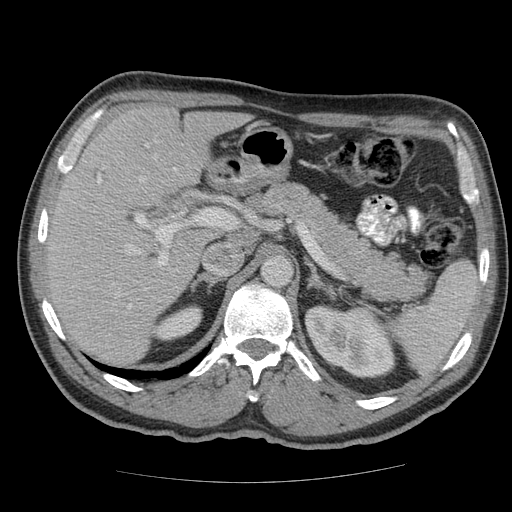

CT, Abdomen, 512x512 px
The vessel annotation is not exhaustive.
5 hepatic vessel regions appear at 98, 176, 99, 181; 145, 145, 147, 146; 172, 169, 175, 171; 128, 305, 130, 308; 158, 239, 170, 264.